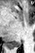
MRI
The posterior hippocampus is bounded by bbox(7, 40, 21, 49).